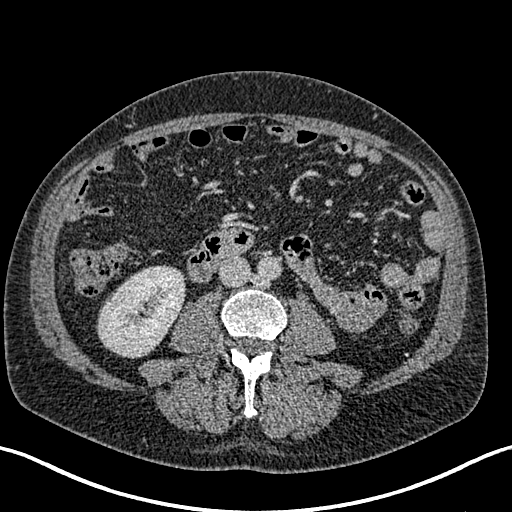 Abdomen | 512x512 | CT image
The kidney is bounded by 98:266:184:356.